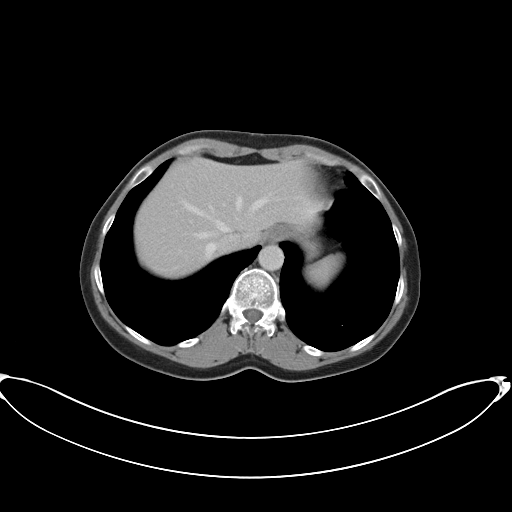
CT image; Abdomen
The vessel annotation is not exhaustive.
<segmentation>
  <hepatic_vessel>rect(182, 201, 230, 231); rect(290, 196, 319, 210); rect(283, 197, 288, 199); rect(194, 232, 214, 238); rect(248, 188, 281, 210); rect(206, 243, 215, 255); rect(274, 182, 275, 183); rect(235, 194, 243, 210)</hepatic_vessel>
</segmentation>